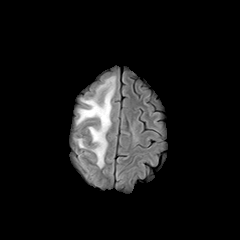
FLAIR MR image.
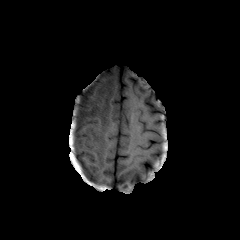
T1-weighted MR of the same slice.
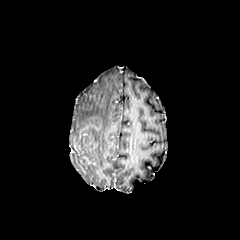
Post-contrast T1-weighted MR image of the same slice.
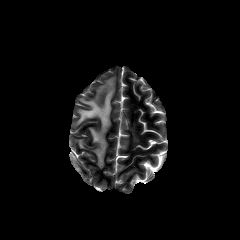
T2-weighted magnetic resonance.
<segmentation>
  <edema><box>78,77,115,167</box></edema>
</segmentation>